CT. Image width 360 mm. Image size 512x512.

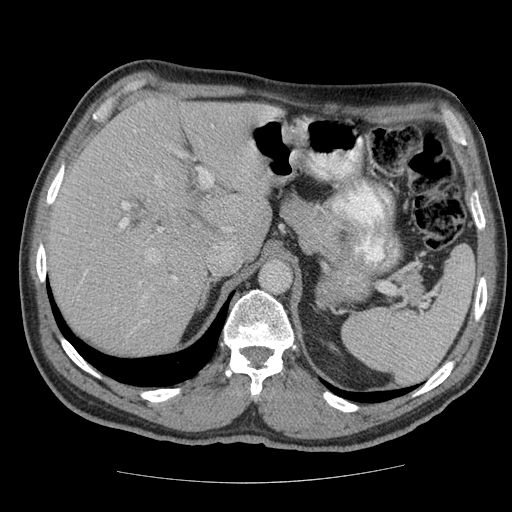
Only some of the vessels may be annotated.
hepatic vessel: region(145, 248, 160, 262); region(172, 151, 184, 156); region(222, 228, 230, 230); region(121, 218, 127, 226); region(155, 174, 162, 186); region(121, 203, 128, 209); region(171, 276, 175, 280); region(143, 320, 147, 322); region(197, 169, 212, 188); region(157, 228, 161, 232)